Field of view 472x472 mm. CT scan slice. 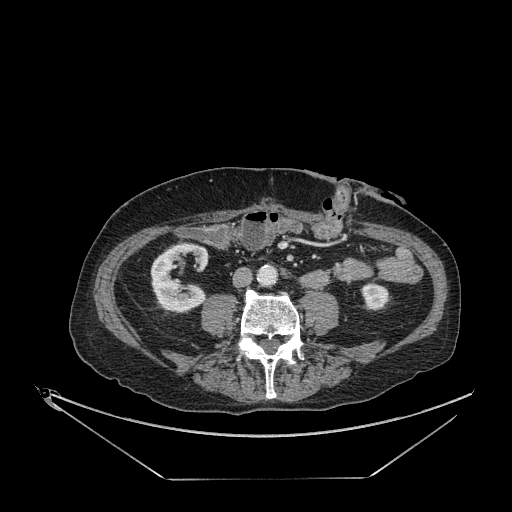

2 kidney regions are bounded by rect(362, 283, 388, 309); rect(151, 243, 207, 311).